Slice 24 of 83, CT image, Image size 512x512 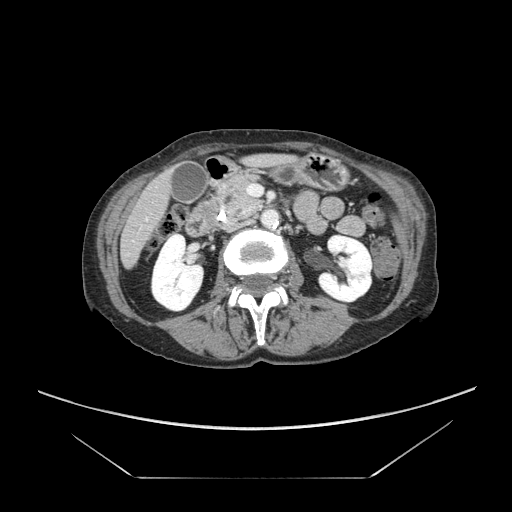 The pancreatic tumor lies within region(204, 202, 217, 224). The pancreas lies within region(212, 172, 266, 230).